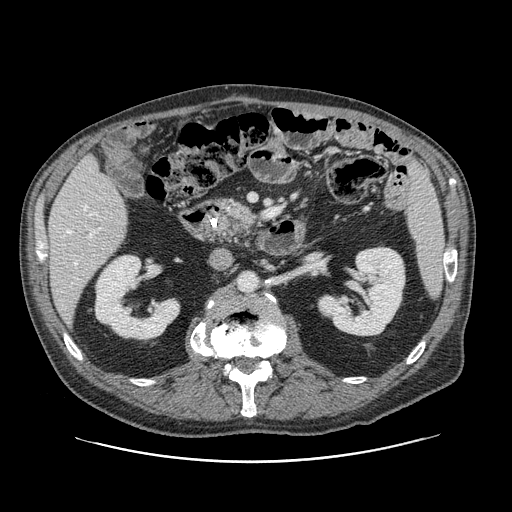

Image size 512x512 | CT scan slice

Segmented structures:
- pancreas: left=219, top=200, right=252, bottom=234